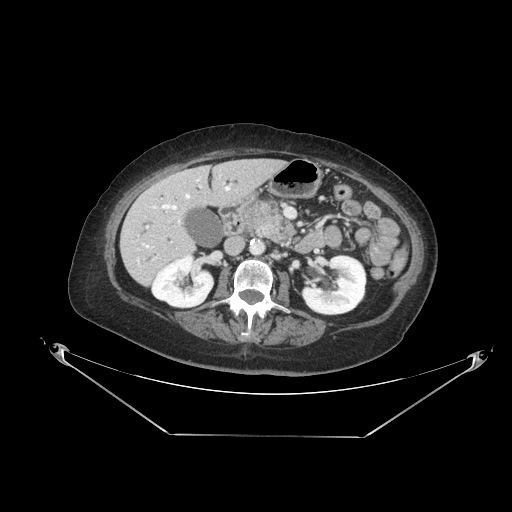 Image size 512x512. CT.
<segmentation>
  <pancreatic_tumor>[248, 205, 266, 222]</pancreatic_tumor>
  <pancreas>[246, 202, 283, 242]</pancreas>
</segmentation>